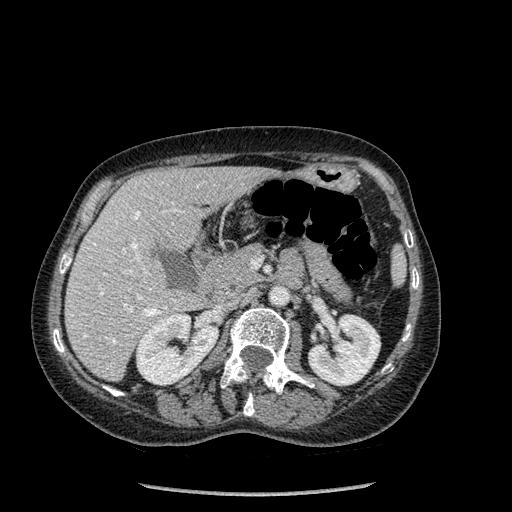
CT scan slice. Abdomen.
Liver: rect(65, 166, 278, 381).
Kidney: rect(136, 314, 217, 384); rect(309, 313, 380, 385).
Bone: rect(53, 329, 64, 352); rect(59, 256, 71, 274); rect(404, 230, 413, 247); rect(402, 324, 411, 341); rect(411, 268, 419, 288); rect(221, 307, 314, 393); rect(243, 393, 254, 416); rect(103, 386, 123, 396).